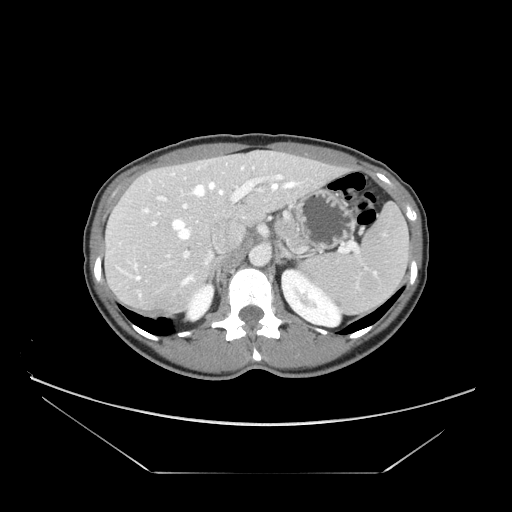
Computed tomography
pancreas:
  - 275 219 309 247